Computed tomography
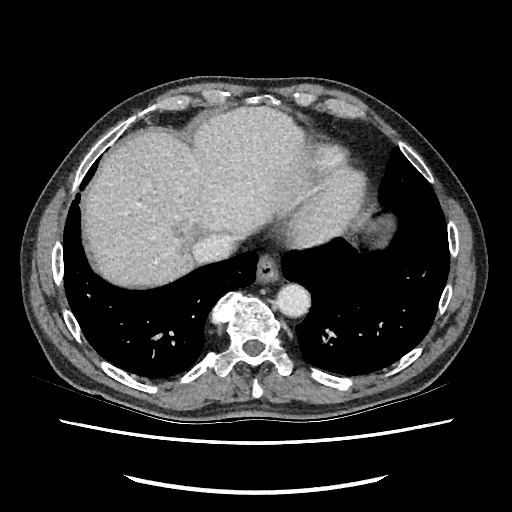
* hepatic lesion: 175:223:208:250
* liver: 86:109:300:287